CT scan slice, Field of view 350x350 mm 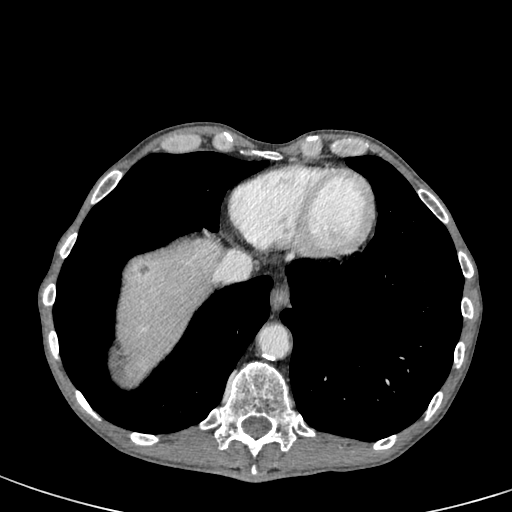

liver: (x1=116, y1=237, x2=223, y2=379) | liver lesion: (x1=137, y1=262, x2=148, y2=274)